CT slice; Field of view 330 mm wide, 0.70 mm slice spacing
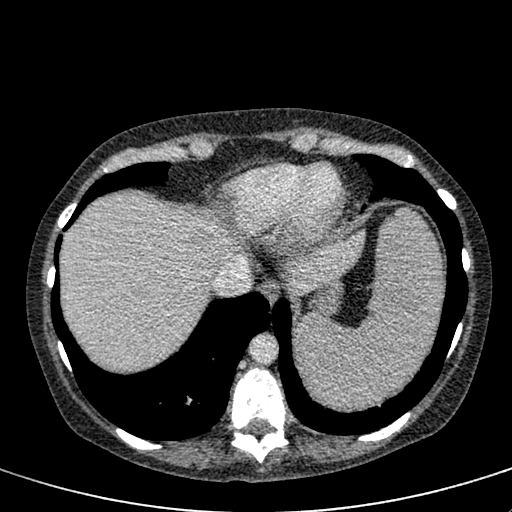
2 liver regions are located at [282, 229, 364, 294], [61, 195, 243, 371]. The liver lesion appears at [183, 228, 216, 249].